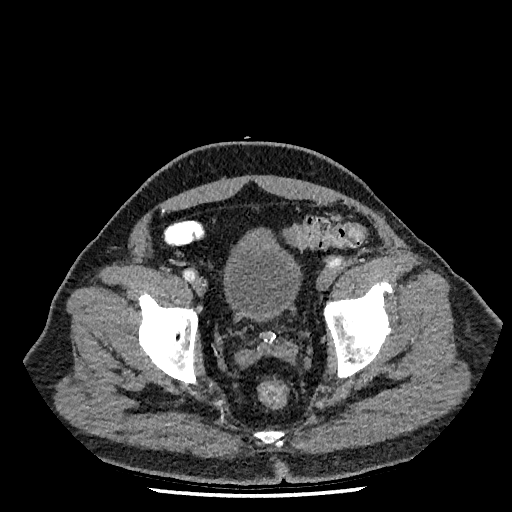 Pelvis, 512x512 px, CT slice
urinary bladder: bbox(223, 227, 302, 323)